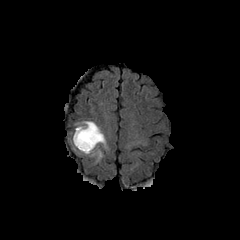
FLAIR MRI.
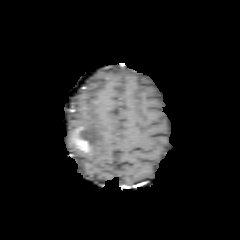
T1-weighted magnetic resonance.
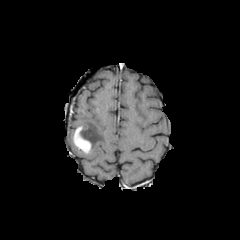
Post-contrast T1-weighted MRI.
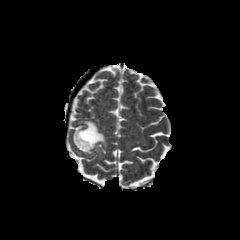
T2-weighted MR of the same slice.
240x240 px; Head
Findings:
• non-enhancing tumor core: bbox=[80, 129, 95, 145]
• enhancing tumor: bbox=[73, 126, 91, 153]
• edema: bbox=[79, 121, 106, 153]